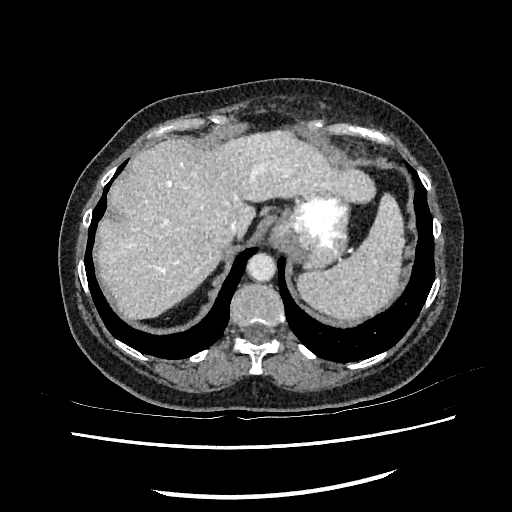
CT scan slice. 512x512. The liver is located at 96,131,374,319.